Image size 512x512 | Field of view 700 mm wide, 3.27 mm slice spacing | CT slice

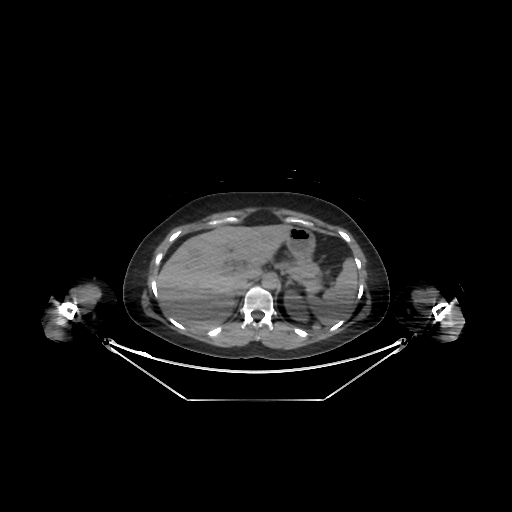

Liver: left=154, top=225, right=291, bottom=337.
Kidney: left=284, top=290, right=311, bottom=322.